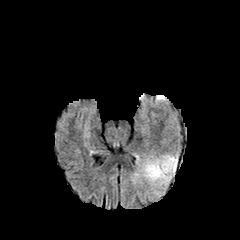
FLAIR MRI.
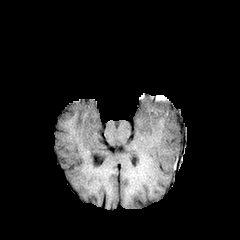
T1-weighted magnetic resonance of the same slice.
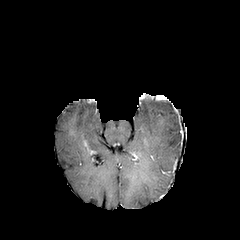
Post-contrast T1-weighted MR image of the same slice.
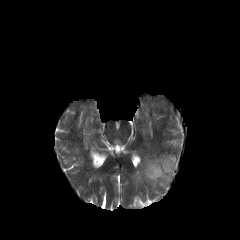
T2-weighted MR.
Image size 240x240; Brain
{"edema": ["(x1=145, y1=155, x2=177, y2=183)"]}